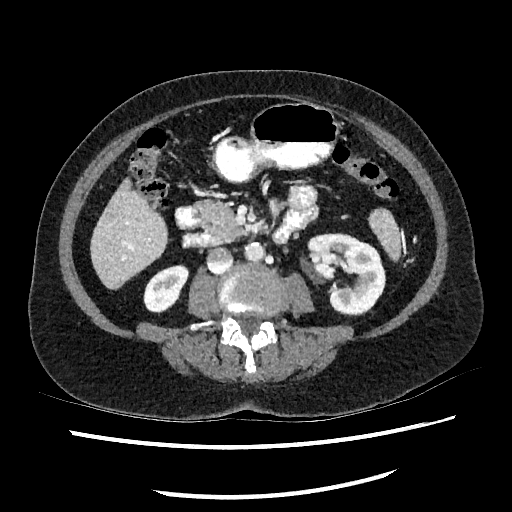

CT slice. Liver — <bbox>90, 178, 166, 287</bbox>.
Kidney — <bbox>309, 235, 384, 313</bbox>, <bbox>145, 266, 187, 311</bbox>.